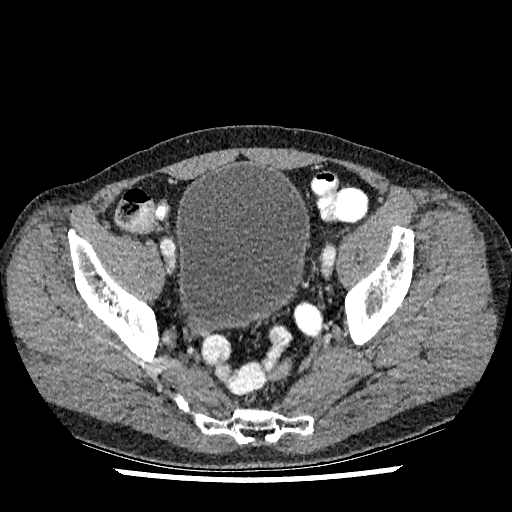 CT image

<segmentation>
  <urinary_bladder>179:164:307:330</urinary_bladder>
</segmentation>